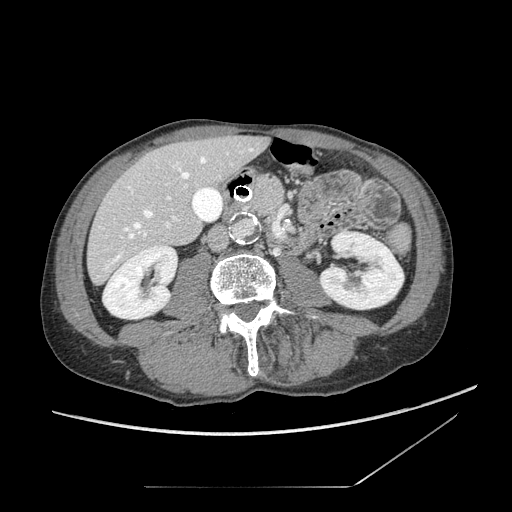
CT image | Abdomen
Pancreas: (251, 175, 283, 211).